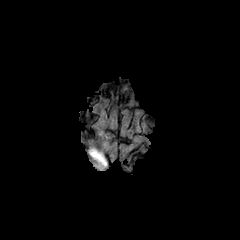
FLAIR MR.
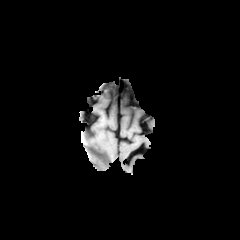
Same slice, T1-weighted magnetic resonance.
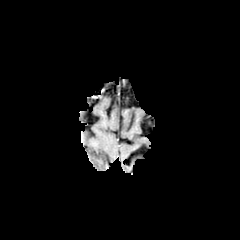
Post-contrast T1-weighted MR image.
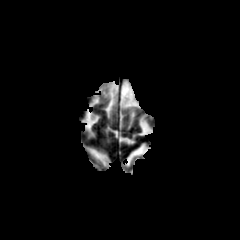
T2-weighted MR of the same slice.
Brain
<segmentation>
  <edema>bbox(89, 149, 106, 167)</edema>
</segmentation>